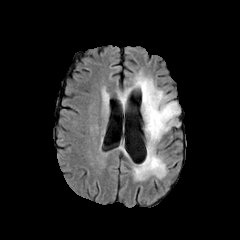
FLAIR magnetic resonance.
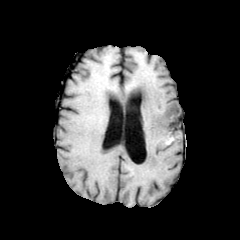
T1-weighted MRI.
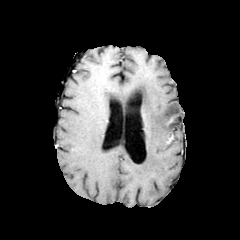
Post-contrast T1-weighted MR.
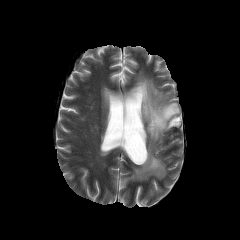
T2-weighted MR of the same slice.
Brain, 240x240 px
The edema appears at (x1=118, y1=72, x2=180, y2=180).